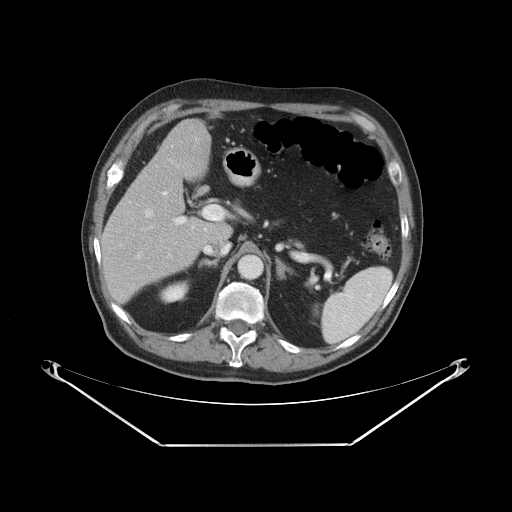
Abdomen, CT image
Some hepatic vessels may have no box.
8 hepatic vessel regions are bounded by (167, 158, 187, 168), (164, 224, 166, 225), (168, 216, 187, 225), (195, 136, 199, 145), (171, 145, 173, 146), (135, 251, 143, 258), (161, 191, 168, 196), (144, 208, 153, 217).